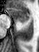 Magnetic resonance.

The anterior hippocampus lies within 8, 8, 29, 21. The posterior hippocampus is at 20, 22, 24, 22.